FLAIR MR image.
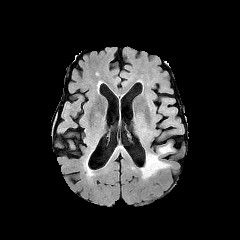
T1-weighted MR.
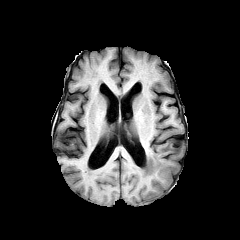
Post-contrast T1-weighted MR image.
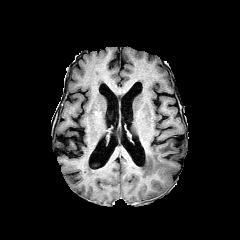
T2-weighted MRI.
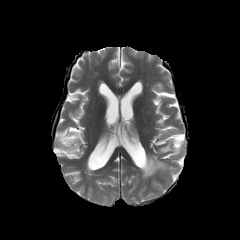
Head
edema: 140:143:176:178